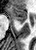

MRI slice, Medial temporal lobe
Posterior hippocampus = 20 23 22 24.
Anterior hippocampus = 8 6 26 22.